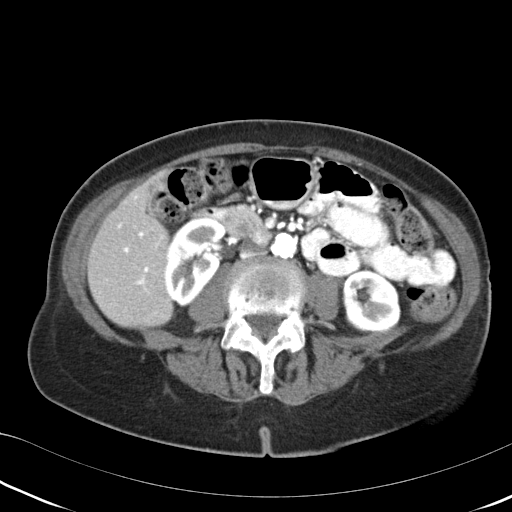

CT image; Abdomen

pancreas:
  - [x1=218, y1=204, x2=273, y2=248]